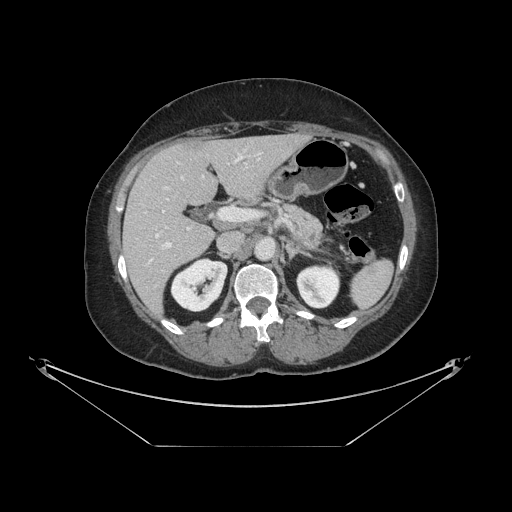
CT slice
Pancreatic tumor: (x1=302, y1=228, x2=319, y2=245).
Pancreas: (x1=280, y1=204, x2=323, y2=252).